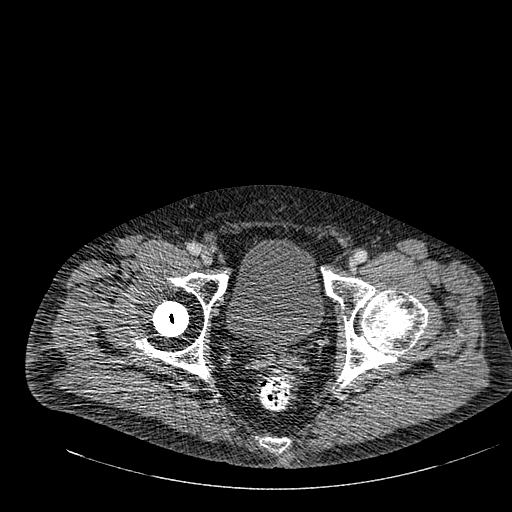

CT scan slice; Pelvis; Image size 512x512

Urinary bladder: box=[226, 240, 324, 351].